CT image | Abdomen 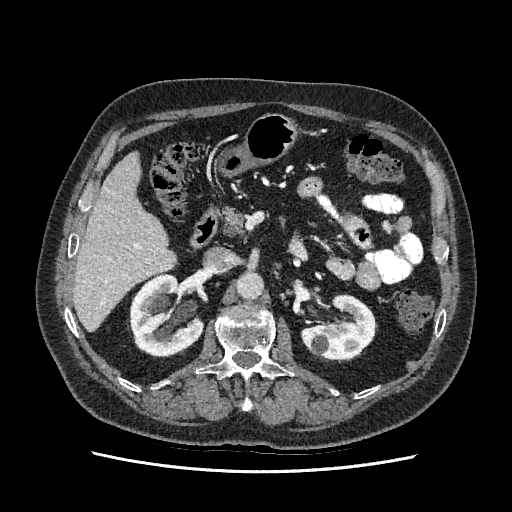
The liver is located at 74 152 176 330. 2 kidney regions are bounded by 302 296 374 358, 131 275 202 355.